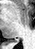 MRI slice
{
  "posterior_hippocampus": [
    "8 40 18 42"
  ]
}